Head | Slice 58/155
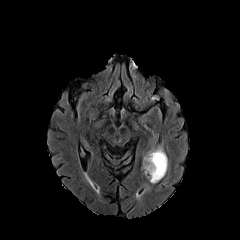
FLAIR MR.
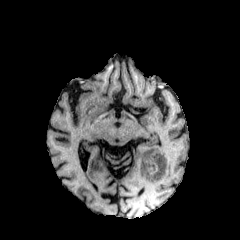
T1-weighted MRI.
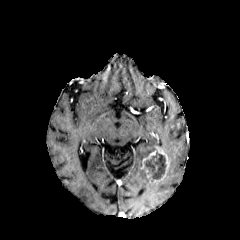
Post-contrast T1-weighted MR image.
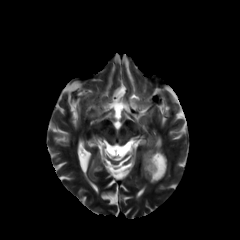
T2-weighted MR.
non-enhancing tumor core: (146,153,165,179) | enhancing tumor: (141,150,156,177), (156,146,168,169) | edema: (146,170,165,184)